Brain. Image width 240 mm.
FLAIR MR image.
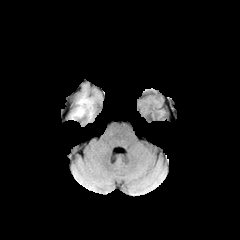
T1-weighted magnetic resonance.
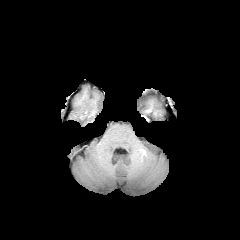
Post-contrast T1-weighted magnetic resonance.
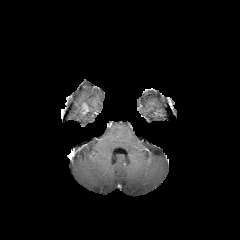
T2-weighted MRI.
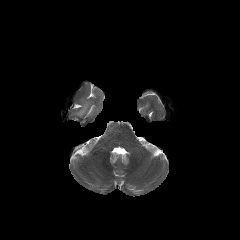
{"edema": ["71 95 93 117"]}